MR; Image size 36x50 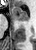 {
  "anterior_hippocampus": [
    {"x1": 12, "y1": 7, "x2": 29, "y2": 20}
  ]
}